Computed tomography, Image size 512x512, Slice 239 of 407, Abdomen
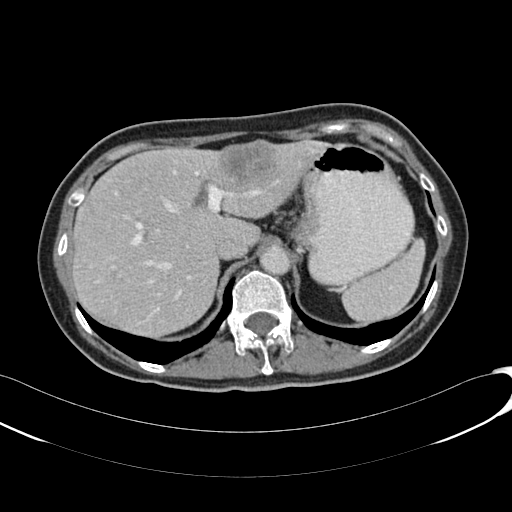

liver: x1=72, y1=140, x2=328, y2=334 | liver lesion: x1=218, y1=142, x2=280, y2=187